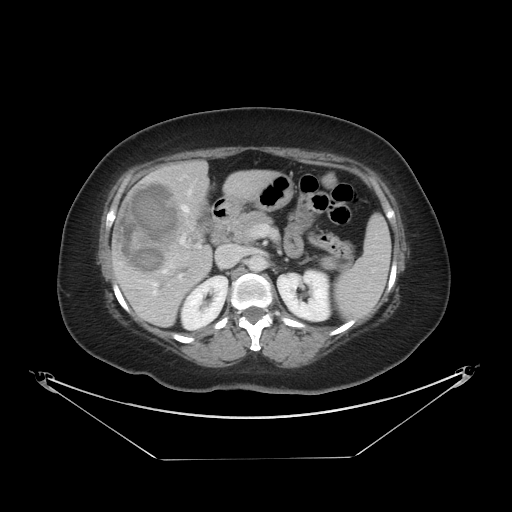 CT image, 512x512 px, Liver

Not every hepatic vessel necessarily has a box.
Segmented structures:
* hepatic vessel: (179,275,180,276), (180,233,188,246), (195,244,200,252), (181,205,188,211), (162,270,167,273), (153,291,155,295), (188,190,190,194), (152,282,157,286)
* liver tumor: (113,180,184,274)